512x512 px | CT

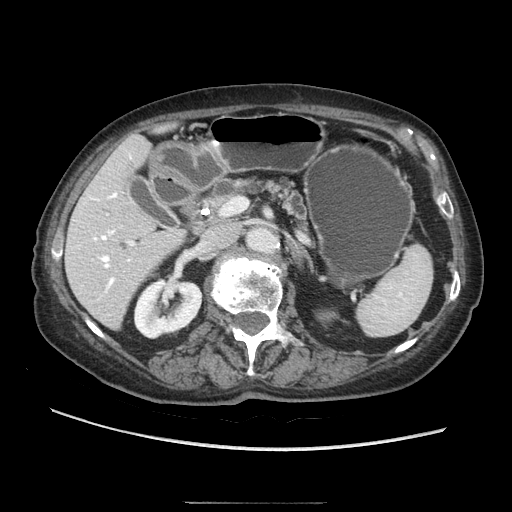
* pancreas: <box>210,178,306,220</box>